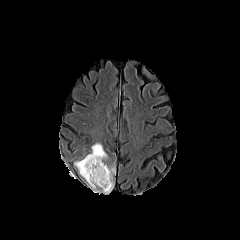
FLAIR magnetic resonance.
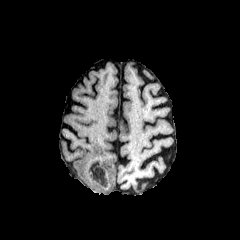
T1-weighted magnetic resonance.
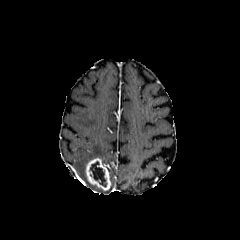
Post-contrast T1-weighted MRI.
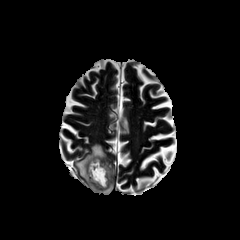
Same slice, T2-weighted MRI.
{
  "non-enhancing_tumor_core": [
    "[89,161,107,187]"
  ],
  "edema": [
    "[75,144,106,180]"
  ],
  "enhancing_tumor": [
    "[84,157,112,191]"
  ]
}